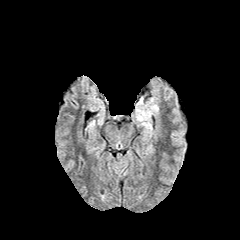
FLAIR MR image.
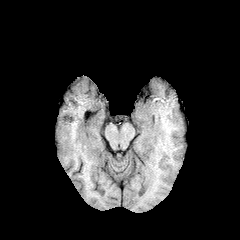
T1-weighted magnetic resonance.
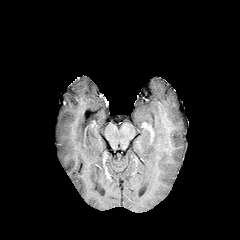
Post-contrast T1-weighted MR.
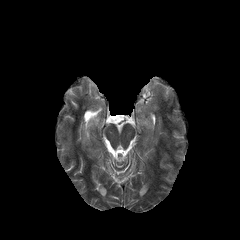
Same slice, T2-weighted MRI.
240x240 px | Head
Edema: {"x1": 136, "y1": 96, "x2": 158, "y2": 130}.